Slice 97 of 155; Brain
FLAIR MR image.
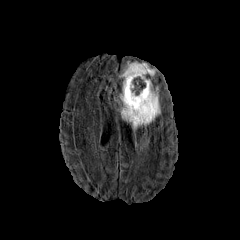
T1-weighted MR image.
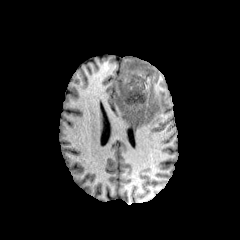
Post-contrast T1-weighted magnetic resonance.
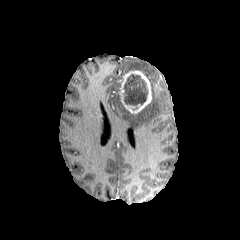
T2-weighted magnetic resonance.
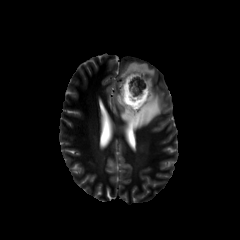
<segmentation>
  <enhancing_tumor>{"x1": 119, "y1": 70, "x2": 152, "y2": 113}</enhancing_tumor>
  <non-enhancing_tumor_core>{"x1": 123, "y1": 73, "x2": 147, "y2": 105}</non-enhancing_tumor_core>
  <edema>{"x1": 124, "y1": 62, "x2": 155, "y2": 77}, {"x1": 120, "y1": 89, "x2": 161, "y2": 130}</edema>
</segmentation>